FLAIR MR.
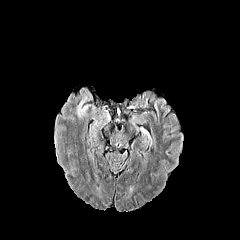
T1-weighted MR.
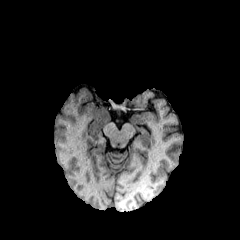
Post-contrast T1-weighted MR.
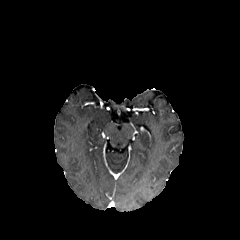
T2-weighted MR image.
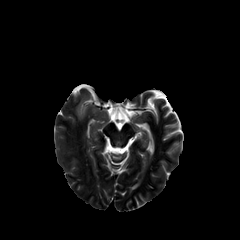
Brain.
edema: 79:100:86:113